Image size 512x512, CT scan slice, Slice 45 of 103

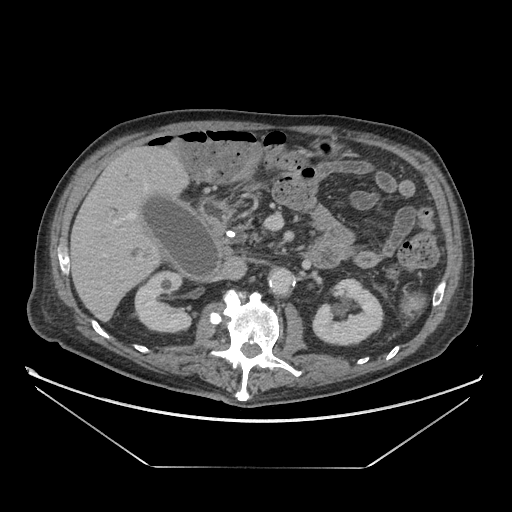 The pancreas appears at <box>228,224,249,243</box>.